FLAIR MR image.
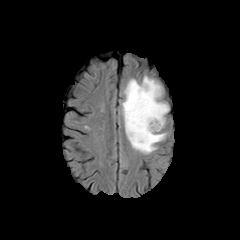
T1-weighted MRI.
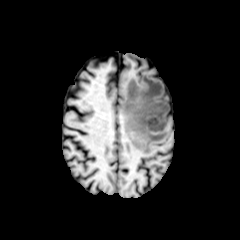
Post-contrast T1-weighted MR.
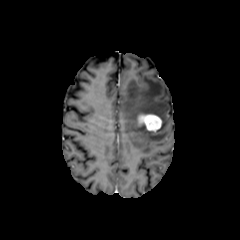
T2-weighted MR.
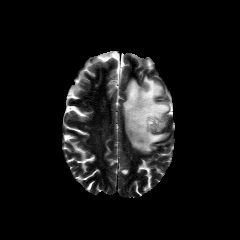
Brain
The enhancing tumor is at 137,114,161,131. The edema is bounded by 122,76,169,153.